FLAIR MR.
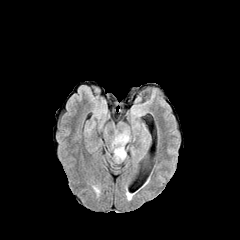
T1-weighted MR image.
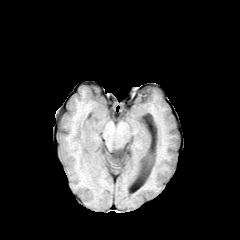
Post-contrast T1-weighted MRI.
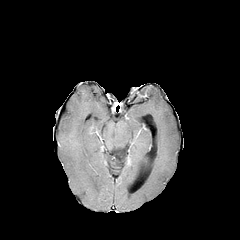
T2-weighted MR image.
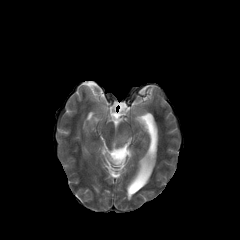
Head
* edema: (111,131,135,163)